CT; 512x512 px; Slice 172 of 588
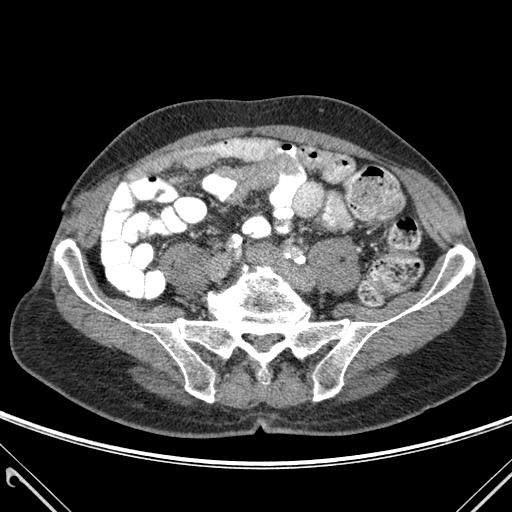 Bone: bounding box left=55, top=239, right=474, bottom=402.